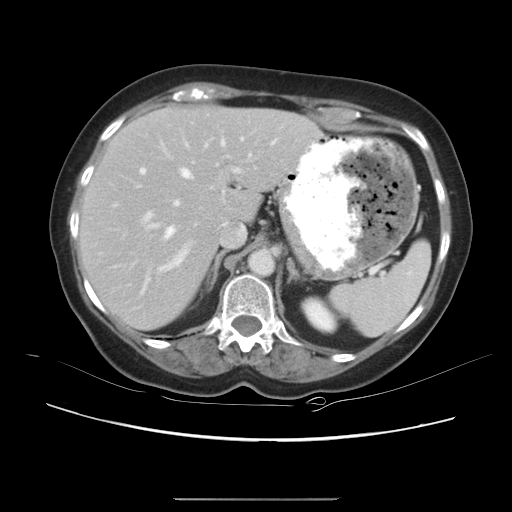
CT slice
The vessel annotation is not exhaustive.
<segmentation partial="true">
  <hepatic_vessel shown="15" total="24">141, 212, 158, 228; 271, 140, 276, 144; 179, 168, 192, 179; 140, 168, 144, 174; 222, 190, 223, 199; 232, 168, 240, 172; 140, 275, 149, 294; 240, 137, 243, 140; 158, 245, 188, 271; 163, 226, 176, 239; 247, 154, 250, 161; 173, 200, 178, 205; 160, 141, 171, 158; 183, 138, 188, 147; 220, 139, 225, 146</hepatic_vessel>
</segmentation>